Computed tomography | Slice 46 of 605

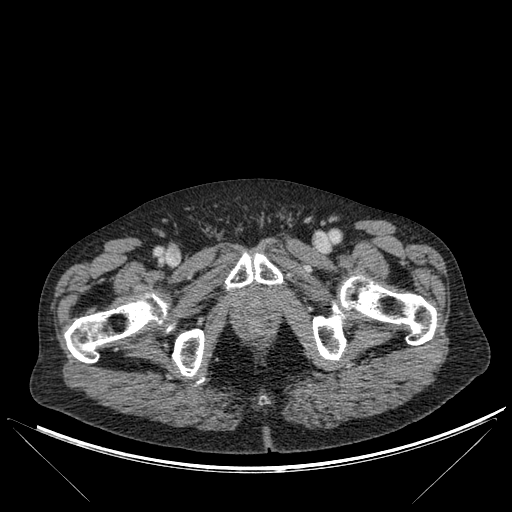

Bone = region(225, 253, 282, 287); region(172, 329, 204, 377); region(64, 293, 167, 362); region(312, 276, 436, 360).